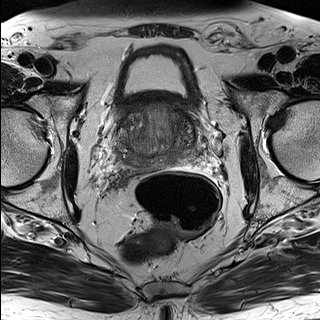
T2-weighted MRI.
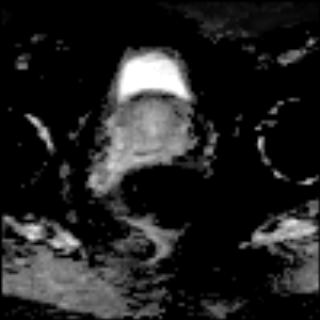
ADC magnetic resonance of the same slice.
Image size 320x320; Pelvis
{
  "prostate_transition_zone": [
    "[119, 106, 193, 163]"
  ]
}